FLAIR MRI.
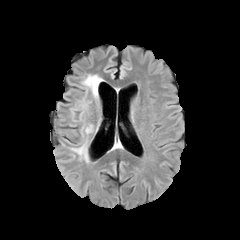
T1-weighted MRI.
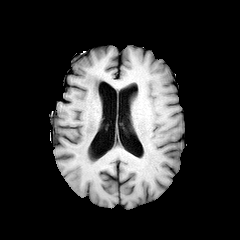
Post-contrast T1-weighted MR.
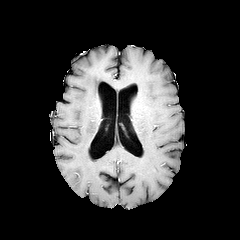
T2-weighted MR image.
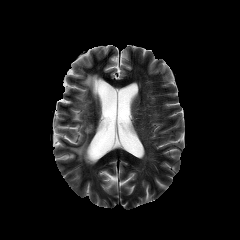
Brain
The edema is located at 71 74 103 162.